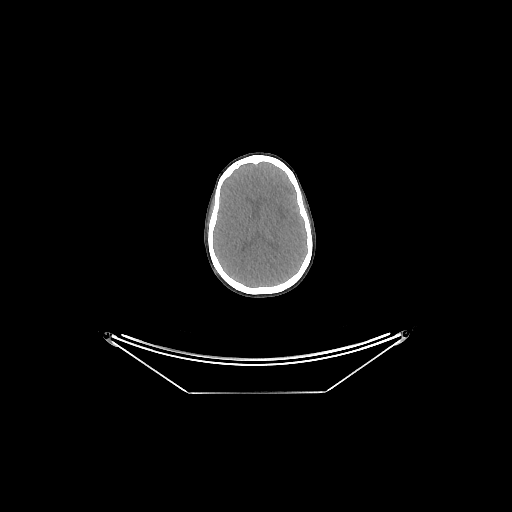 CT slice | Image size 512x512

The brain lies within l=213, t=161, r=307, b=287.